Image size 512x512 | Field of view 351 mm wide, 1.00 mm slice spacing | Computed tomography
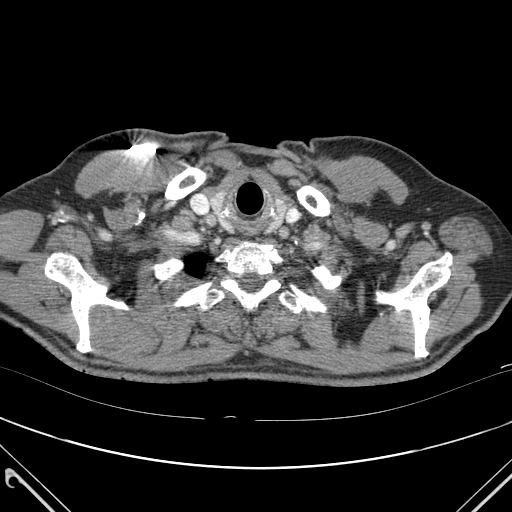

Bone at x1=165, y1=167, x2=205, y2=199; x1=216, y1=242, x2=281, y2=274; x1=297, y1=186, x2=329, y2=216; x1=45, y1=253, x2=127, y2=352; x1=312, y1=266, x2=340, y2=288; x1=175, y1=283, x2=223, y2=308; x1=221, y1=279, x2=280, y2=308; x1=154, y1=259, x2=182, y2=279; x1=279, y1=285, x2=325, y2=312; x1=377, y1=253, x2=451, y2=357.
Lung at x1=185, y1=253, x2=206, y2=277.